FLAIR MR.
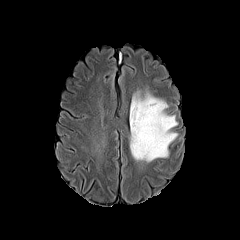
T1-weighted MR.
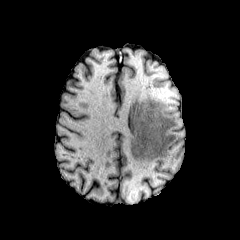
Post-contrast T1-weighted MR image.
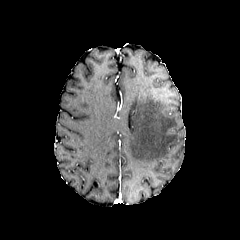
T2-weighted MR.
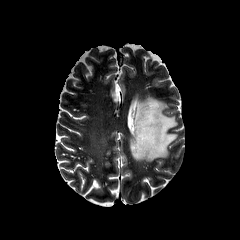
Brain
The edema is at {"x1": 130, "y1": 94, "x2": 178, "y2": 162}.